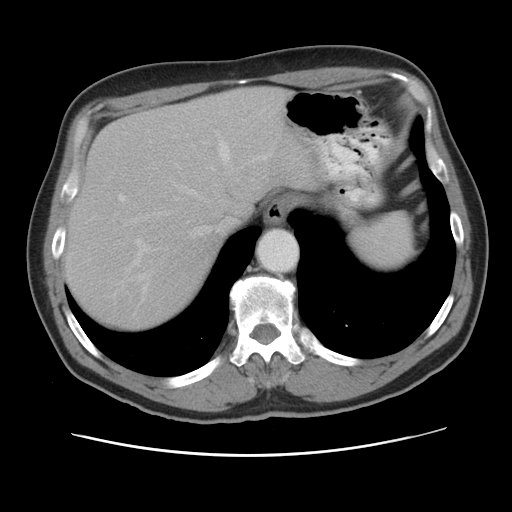 CT slice | Liver
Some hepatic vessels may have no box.
Hepatic vessel at {"x1": 125, "y1": 239, "x2": 148, "y2": 270}, {"x1": 118, "y1": 194, "x2": 123, "y2": 199}, {"x1": 178, "y1": 186, "x2": 200, "y2": 198}, {"x1": 125, "y1": 133, "x2": 126, "y2": 134}.